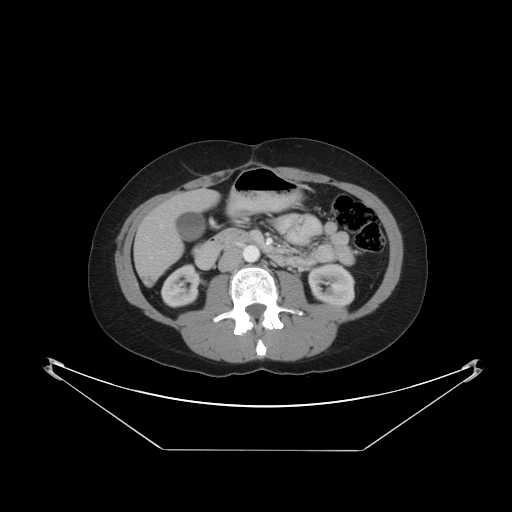
Abdomen. Image size 512x512. Computed tomography.
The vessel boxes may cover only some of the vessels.
3 hepatic vessel regions are located at region(149, 256, 151, 257); region(161, 251, 163, 252); region(160, 225, 162, 227). The liver tumor is located at region(145, 277, 155, 284).